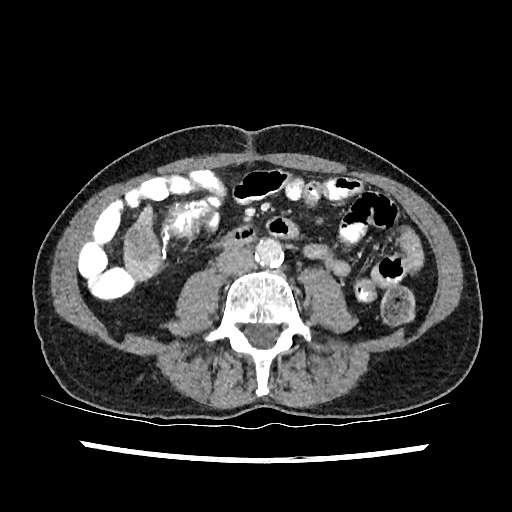

Liver. CT image.

focal liver lesion: box=[129, 229, 154, 260] | liver: box=[125, 206, 159, 279]